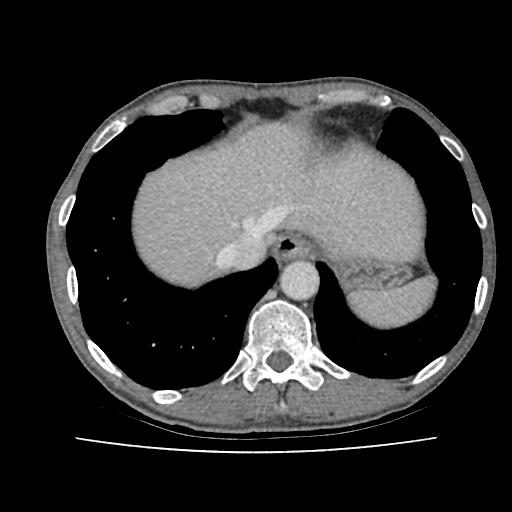
Liver. CT slice.

Liver — 134 125 423 283.